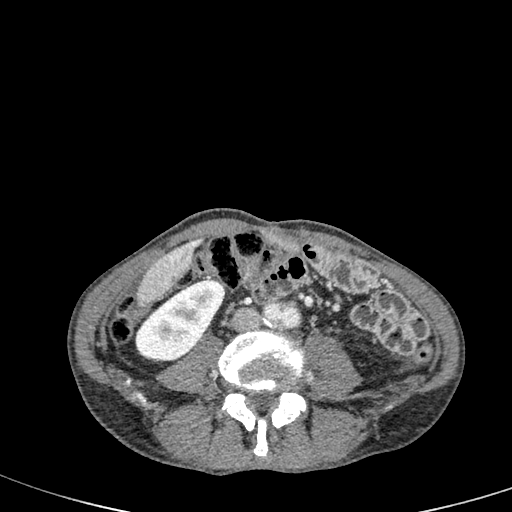

CT slice. Abdomen. <segmentation>
  <liver>{"x1": 138, "y1": 237, "x2": 203, "y2": 305}</liver>
  <kidney>{"x1": 136, "y1": 280, "x2": 224, "y2": 359}</kidney>
</segmentation>